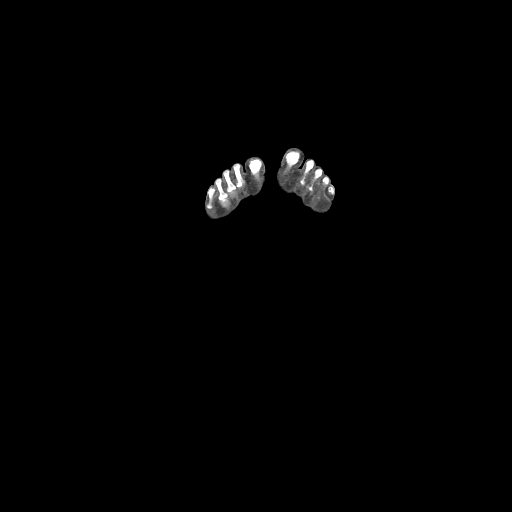 512x512. Computed tomography.
Bone at x1=315, y1=169, x2=321, y2=178; x1=207, y1=188, x2=214, y2=208; x1=224, y1=164, x2=243, y2=193; x1=305, y1=160, x2=313, y2=174; x1=249, y1=159, x2=261, y2=176; x1=216, y1=179, x2=227, y2=205; x1=286, y1=151, x2=298, y2=166.